Head; Image width 240 mm
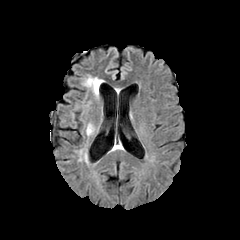
FLAIR magnetic resonance.
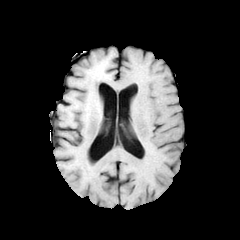
Same slice, T1-weighted MRI.
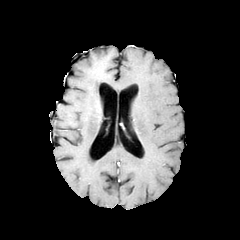
Same slice, post-contrast T1-weighted MRI.
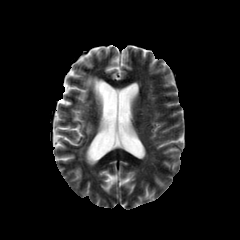
Same slice, T2-weighted magnetic resonance.
4 edema regions appear at [84,121,95,138], [79,148,88,163], [78,96,91,114], [82,75,104,103].